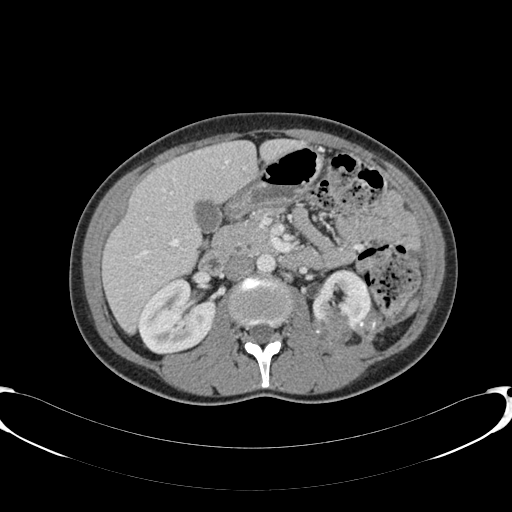 Liver | CT scan slice
Liver — bbox=[103, 141, 257, 332]; bbox=[260, 140, 303, 162].
Kidney — bbox=[311, 271, 369, 344]; bbox=[140, 280, 214, 352].